FLAIR MR.
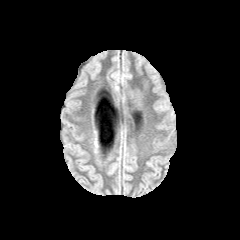
T1-weighted MR image.
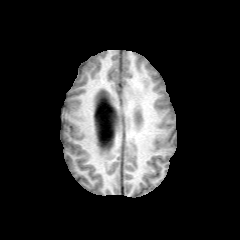
Post-contrast T1-weighted magnetic resonance.
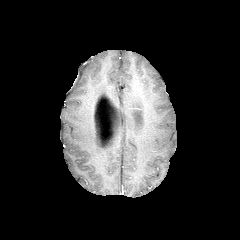
T2-weighted magnetic resonance.
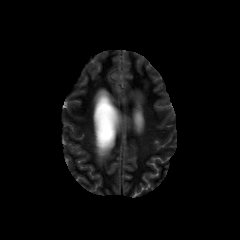
Head
Edema = [124,89,144,107].